FLAIR MR.
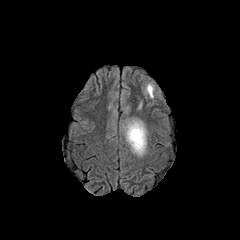
T1-weighted magnetic resonance.
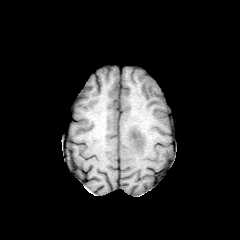
Post-contrast T1-weighted MRI.
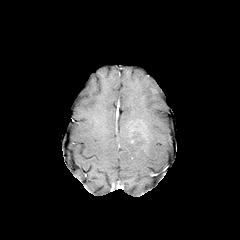
T2-weighted MR.
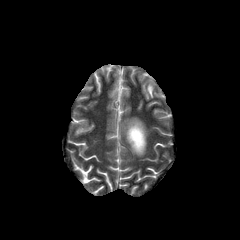
240x240 px. Head.
Edema = rect(121, 117, 148, 156).
Non-enhancing tumor core = rect(130, 131, 142, 144).